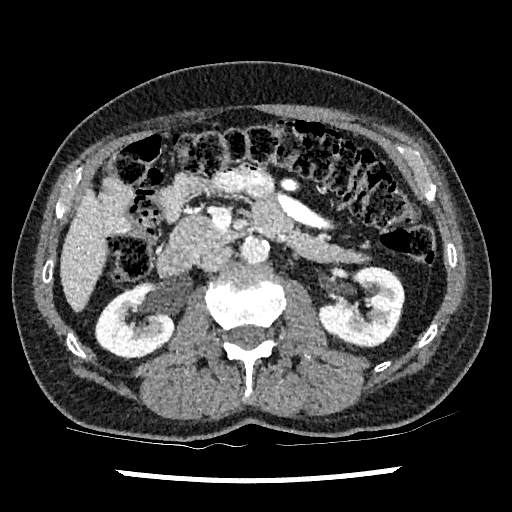
512x512 | CT image | Liver
Kidney: bounding box (96,285,173,356), (320,268,403,345).
Liver: bounding box (62,189,106,311).